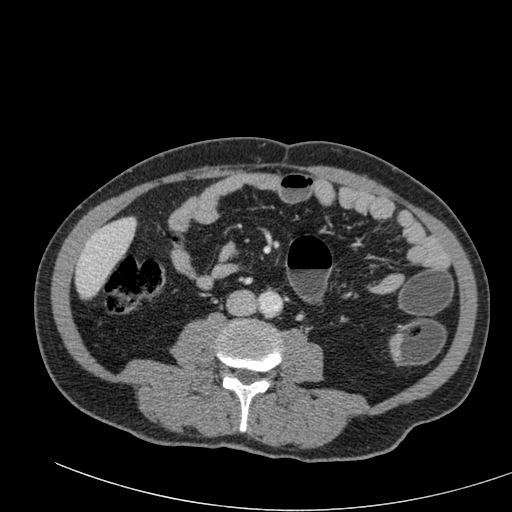

CT image; 512x512 px
The liver is located at {"x1": 76, "y1": 217, "x2": 135, "y2": 297}.